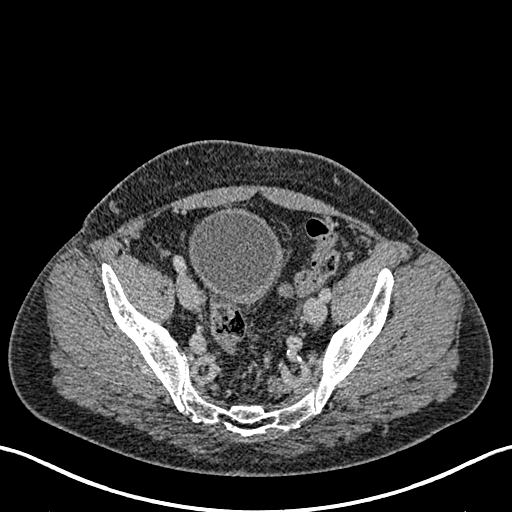 512x512; CT image
Urinary bladder — [190,211,285,307].